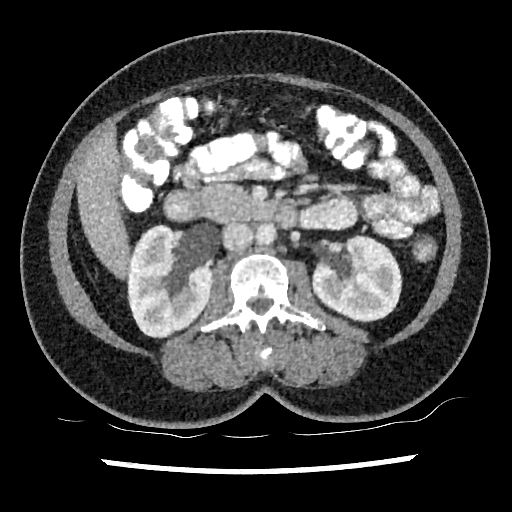

CT scan slice

Kidney: x1=313 y1=237 x2=400 y2=320, x1=129 y1=226 x2=211 y2=336.
Liver: x1=78 y1=132 x2=128 y2=274.